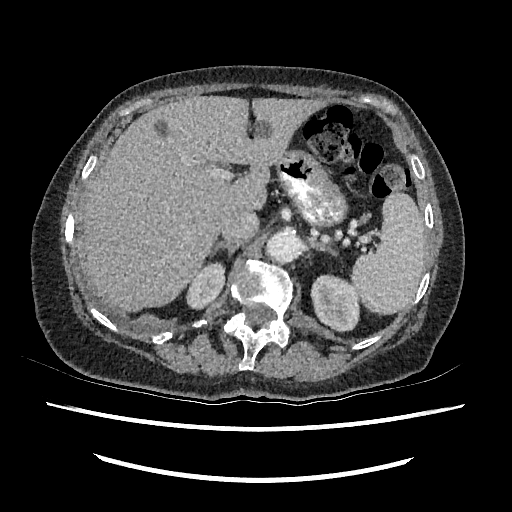
Computed tomography. 512x512.
Focal liver lesion — box=[256, 123, 269, 136]; box=[154, 121, 166, 135].
Kidney — box=[187, 263, 224, 307]; box=[311, 276, 359, 330].
Liver — box=[86, 96, 325, 312].